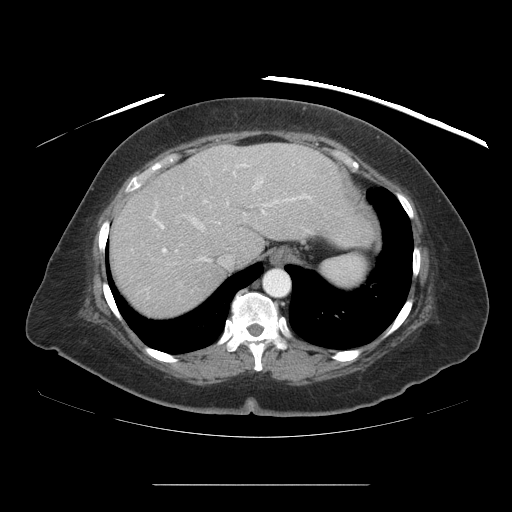

Abdomen. CT slice. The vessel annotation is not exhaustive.
14 hepatic vessel regions are bounded by box(252, 176, 262, 190); box(268, 202, 276, 205); box(204, 200, 206, 202); box(162, 248, 166, 252); box(289, 198, 297, 199); box(151, 214, 164, 228); box(220, 256, 231, 266); box(241, 164, 245, 166); box(232, 170, 235, 175); box(197, 256, 211, 261); box(189, 217, 203, 229); box(298, 195, 308, 198); box(284, 200, 288, 200); box(261, 209, 263, 212).